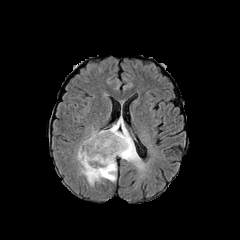
FLAIR magnetic resonance.
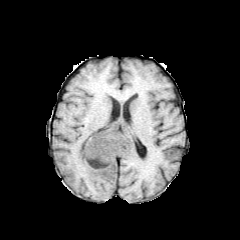
Same slice, T1-weighted MR.
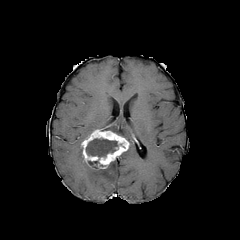
Post-contrast T1-weighted MR of the same slice.
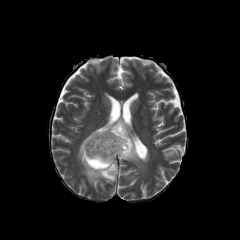
Same slice, T2-weighted MRI.
Head
* enhancing tumor: left=81, top=129, right=128, bottom=168
* non-enhancing tumor core: left=86, top=139, right=117, bottom=156
* edema: left=103, top=113, right=145, bottom=171; left=76, top=145, right=117, bottom=186